Field of view 240 mm wide, 1.00 mm slice spacing
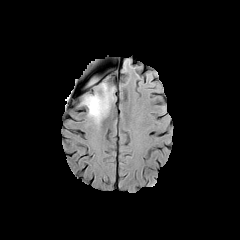
FLAIR magnetic resonance.
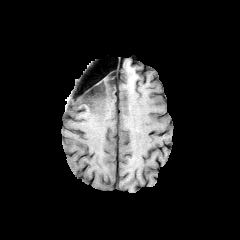
T1-weighted MR of the same slice.
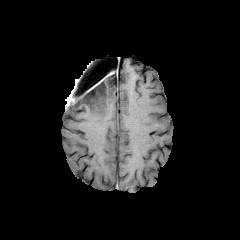
Post-contrast T1-weighted magnetic resonance of the same slice.
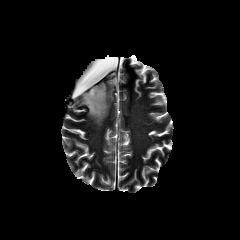
T2-weighted magnetic resonance.
* edema: {"x1": 81, "y1": 82, "x2": 113, "y2": 125}
* non-enhancing tumor core: {"x1": 84, "y1": 84, "x2": 105, "y2": 101}